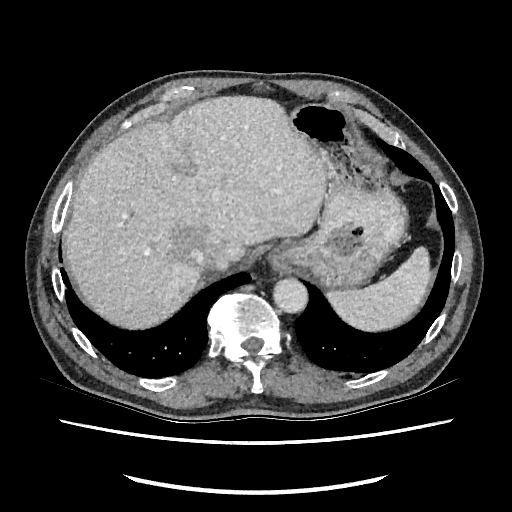 Image size 512x512; CT scan slice
Focal liver lesion = (173, 156, 196, 174), (171, 226, 209, 266).
Liver = (67, 98, 326, 324).